Computed tomography.

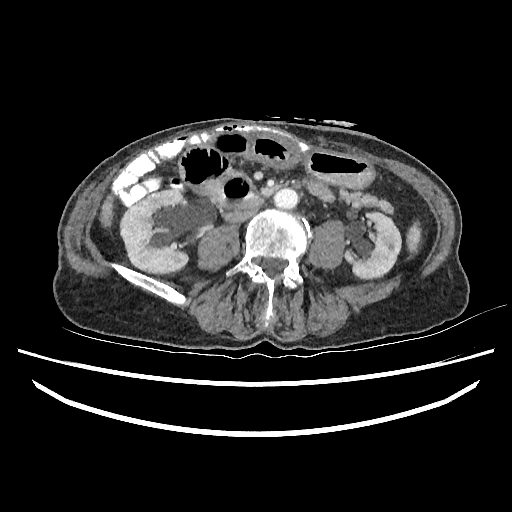

Kidney at (345,251,352,261), (353,213,401,277), (120,190,187,272).
Liver at (101,196,112,226).